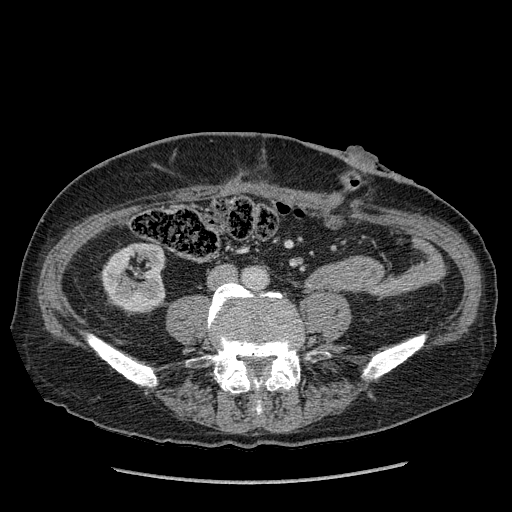 CT scan slice
The kidney is at x1=102, y1=244, x2=164, y2=311.